CT scan slice.

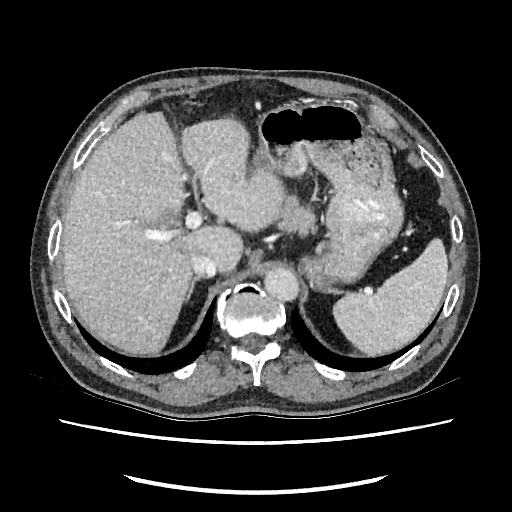
The liver lesion is at rect(162, 211, 170, 218). 2 liver regions appear at rect(182, 118, 284, 230); rect(62, 113, 241, 352).